MR

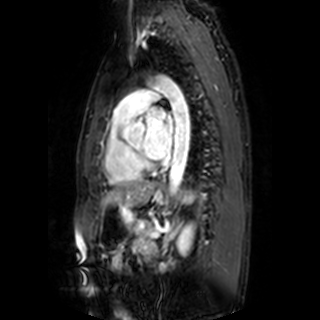 The left atrium is bounded by (left=142, top=107, right=174, bottom=159).